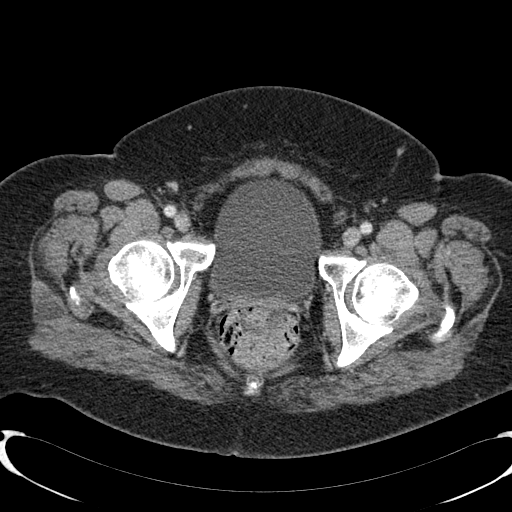

512x512. Computed tomography. Segmented structures:
• urinary bladder: [209,179,321,302]